CT.

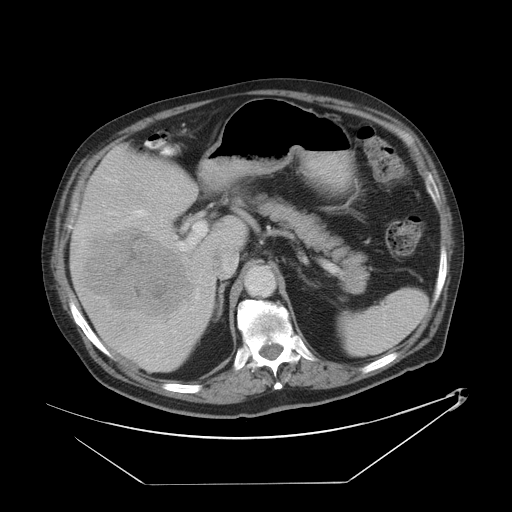 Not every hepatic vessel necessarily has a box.
{
  "hepatic_vessel": [
    "rect(176, 243, 186, 250)",
    "rect(161, 342, 162, 343)",
    "rect(134, 210, 146, 216)",
    "rect(172, 330, 175, 332)",
    "rect(196, 288, 199, 290)",
    "rect(189, 223, 205, 244)",
    "rect(108, 178, 118, 182)"
  ],
  "liver_tumor": [
    "rect(79, 227, 192, 319)"
  ]
}